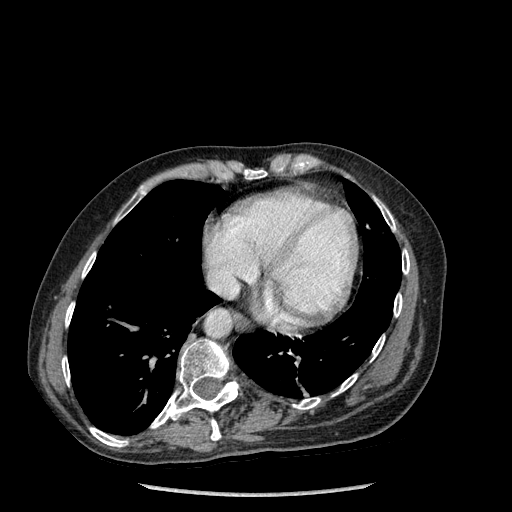

CT scan slice, Image size 512x512
14 bone regions appear at bbox=[370, 335, 385, 361]; bbox=[332, 374, 357, 396]; bbox=[61, 356, 69, 386]; bbox=[150, 339, 238, 428]; bbox=[374, 197, 395, 230]; bbox=[210, 419, 220, 440]; bbox=[115, 186, 146, 222]; bbox=[82, 252, 95, 278]; bbox=[89, 427, 127, 447]; bbox=[292, 397, 320, 409]; bbox=[402, 249, 409, 274]; bbox=[65, 302, 74, 326]; bbox=[244, 169, 267, 179]; bbox=[393, 293, 402, 317]. 2 lung regions are bounded by bbox=[68, 180, 224, 435]; bbox=[233, 179, 401, 398].